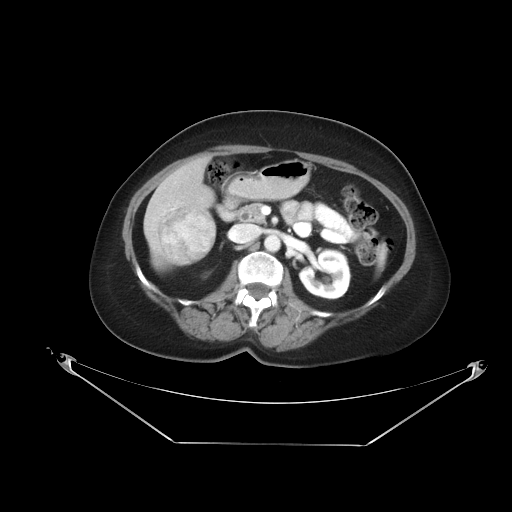 CT slice. Liver. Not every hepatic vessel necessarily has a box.
Hepatic vessel: (x1=238, y1=228, x2=259, y2=242), (x1=148, y1=228, x2=155, y2=230), (x1=174, y1=204, x2=176, y2=208), (x1=177, y1=201, x2=178, y2=203).
Liver tumor: (x1=160, y1=207, x2=215, y2=264).